CT

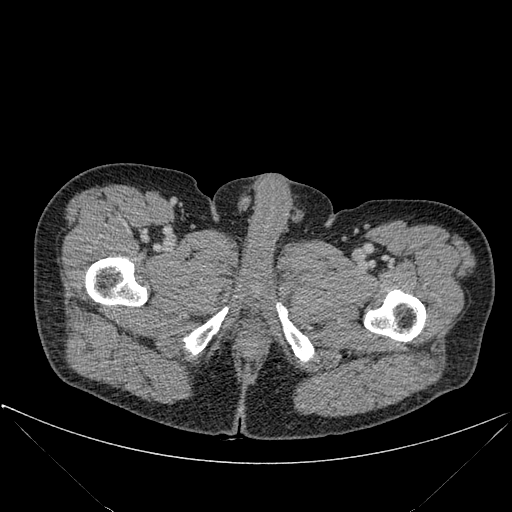
Bone — [x1=364, y1=290, x2=425, y2=341], [x1=182, y1=307, x2=227, y2=354], [x1=276, y1=303, x2=313, y2=361], [x1=85, y1=257, x2=146, y2=306].